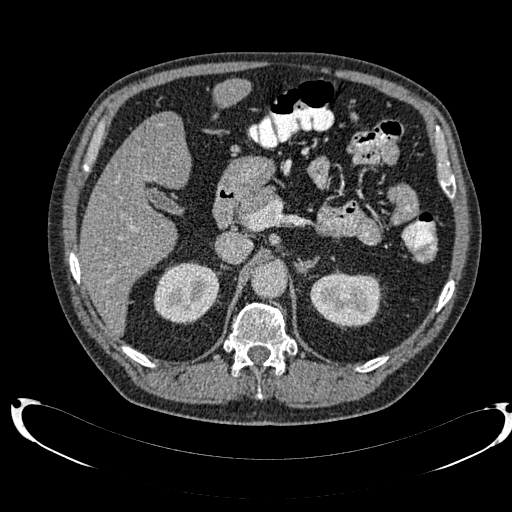
Liver. Computed tomography.
Kidney: l=154, t=263, r=218, b=323; l=310, t=272, r=380, b=326.
Liver: l=80, t=115, r=190, b=336; l=214, t=80, r=251, b=107.
Hepatic lesion: l=150, t=114, r=181, b=138.